Head | Slice index 82
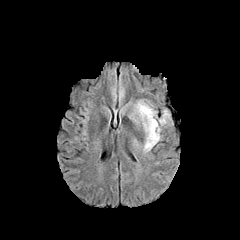
FLAIR MRI.
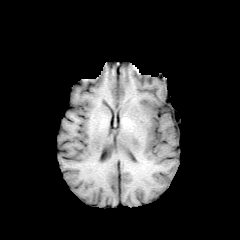
T1-weighted magnetic resonance.
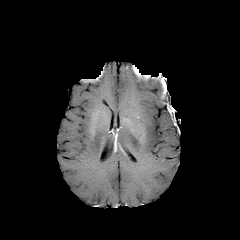
Post-contrast T1-weighted MR of the same slice.
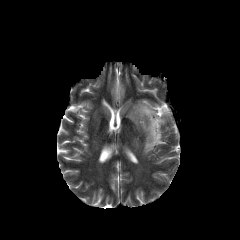
T2-weighted MR.
edema:
  - 128, 99, 171, 153